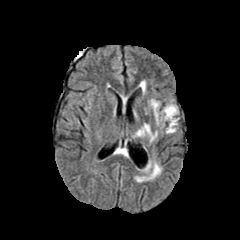
FLAIR MR image.
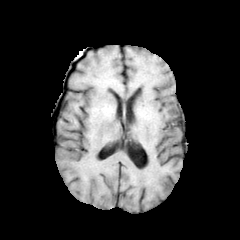
T1-weighted MR.
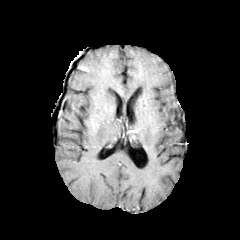
Post-contrast T1-weighted MR of the same slice.
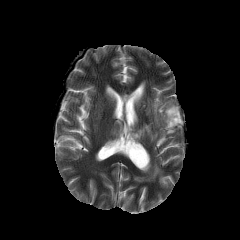
T2-weighted MR.
Head
4 edema regions are located at box=[135, 123, 151, 137]; box=[148, 99, 179, 133]; box=[147, 164, 160, 177]; box=[139, 82, 145, 94].